FLAIR MR.
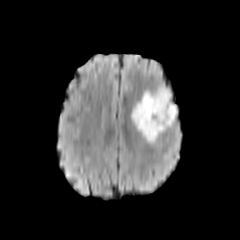
T1-weighted MRI.
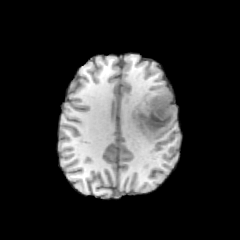
Post-contrast T1-weighted MR image.
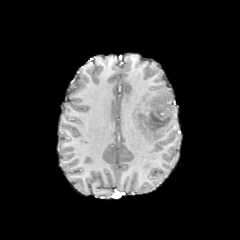
T2-weighted magnetic resonance.
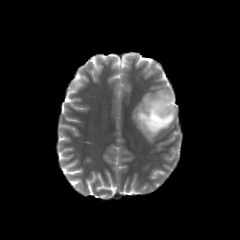
Edema at box(131, 91, 178, 144).
Non-enhancing tumor core at box(139, 91, 173, 131).